Computed tomography
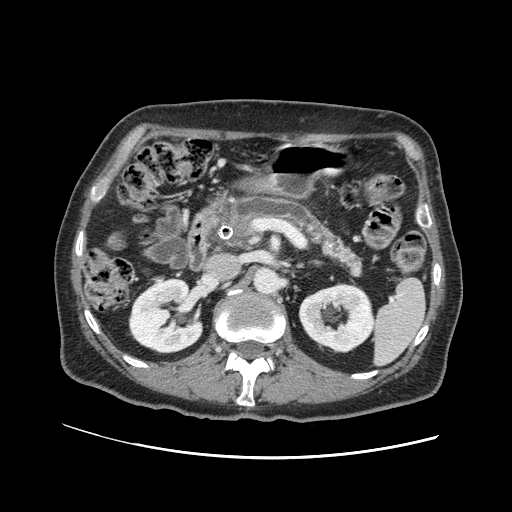

Annotated regions:
• pancreas: left=204, top=193, right=365, bottom=278